Slice index 110. 240x240 px.
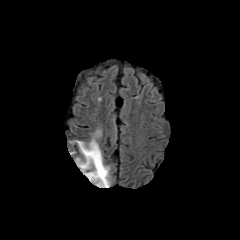
FLAIR magnetic resonance.
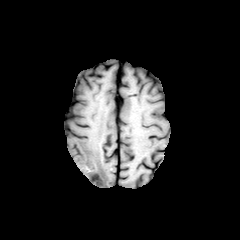
T1-weighted MR image of the same slice.
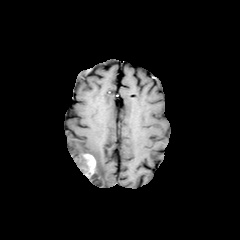
Same slice, post-contrast T1-weighted MR image.
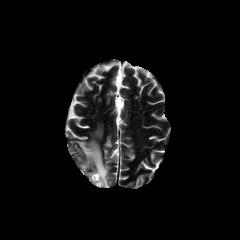
T2-weighted MRI of the same slice.
Enhancing tumor: box=[83, 154, 95, 177].
Edema: box=[69, 139, 111, 187].